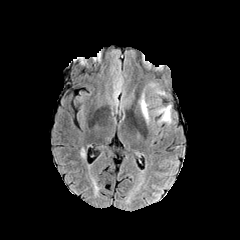
FLAIR magnetic resonance.
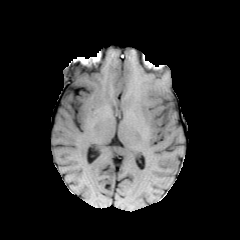
T1-weighted magnetic resonance.
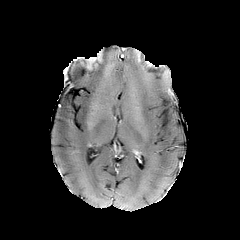
Post-contrast T1-weighted MR.
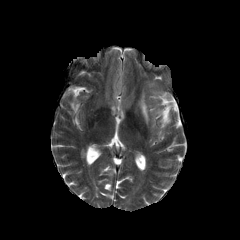
T2-weighted MRI.
Brain
Edema: x1=158, y1=104, x2=171, y2=122; x1=140, y1=94, x2=149, y2=121.